Field of view 420 mm wide, 1.24 mm slice spacing | Lung | Computed tomography | 512x512 px

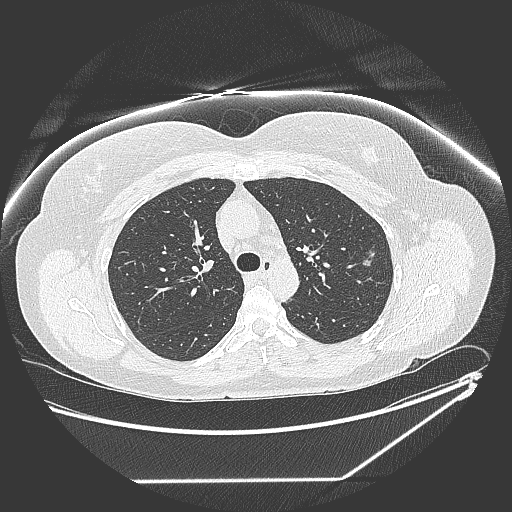 Lung tumor: bounding box l=363, t=249, r=374, b=266.